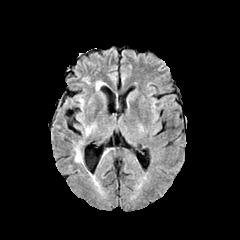
FLAIR MR.
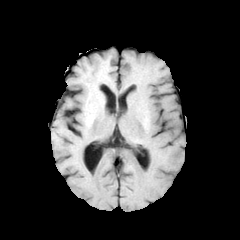
T1-weighted MRI.
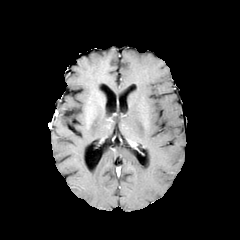
Post-contrast T1-weighted MRI.
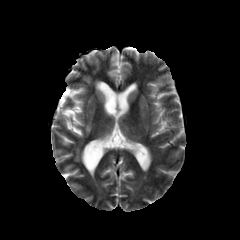
T2-weighted MR image of the same slice.
240x240
Edema: bounding box box(76, 97, 84, 109); box(75, 147, 83, 162); box(94, 80, 106, 101); box(79, 116, 93, 135).